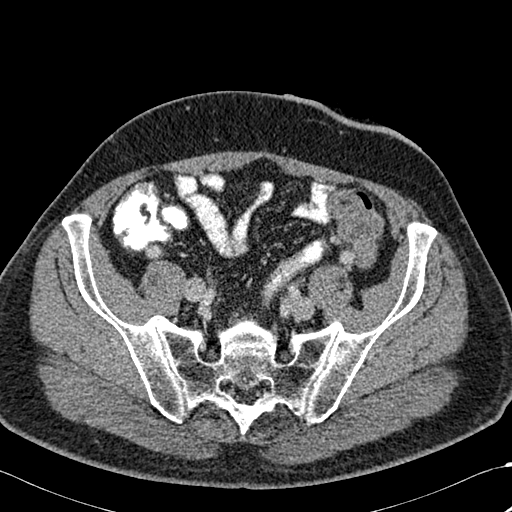
CT scan slice

The bone lies within box=[62, 214, 436, 433].